Slice 80/155. Head.
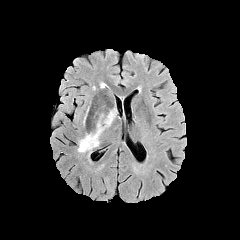
FLAIR MRI.
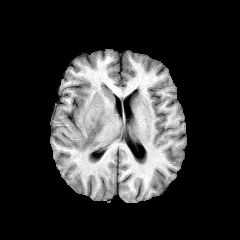
T1-weighted MRI.
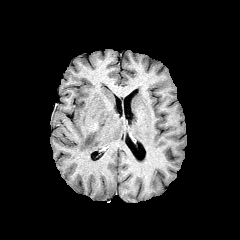
Post-contrast T1-weighted MR.
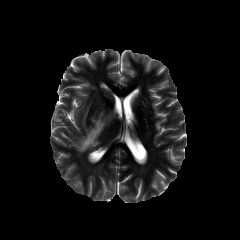
T2-weighted MRI.
Annotated regions:
• enhancing tumor: (89,121,98,131)
• edema: (77,107,117,152)